FLAIR MR.
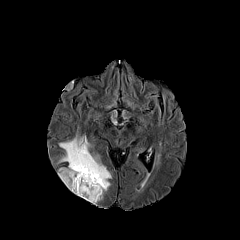
T1-weighted magnetic resonance.
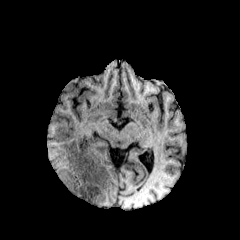
Post-contrast T1-weighted MR.
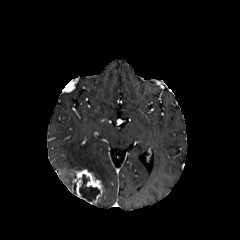
T2-weighted MR image.
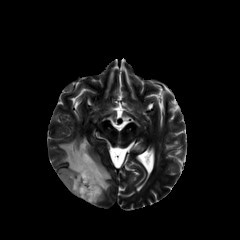
240x240.
The non-enhancing tumor core is bounded by (79, 174, 99, 204). The enhancing tumor is at (59, 168, 104, 202). 2 edema regions are bounded by (62, 176, 72, 189), (58, 136, 111, 191).